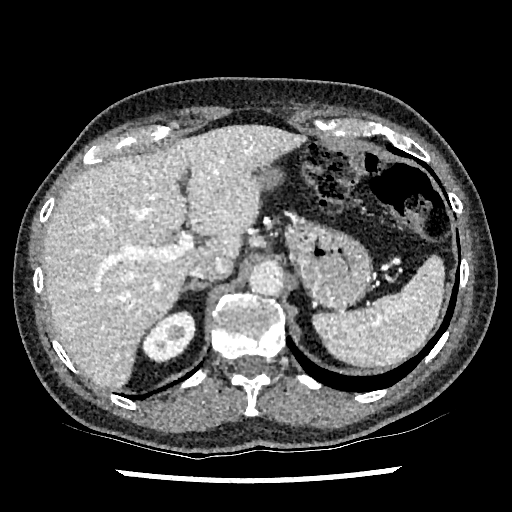

512x512 | CT slice
<segmentation>
  <kidney>{"x1": 144, "y1": 313, "x2": 194, "y2": 359}</kidney>
  <liver>{"x1": 44, "y1": 125, "x2": 306, "y2": 388}</liver>
  <liver_lesion>{"x1": 252, "y1": 165, "x2": 266, "y2": 177}</liver_lesion>
</segmentation>